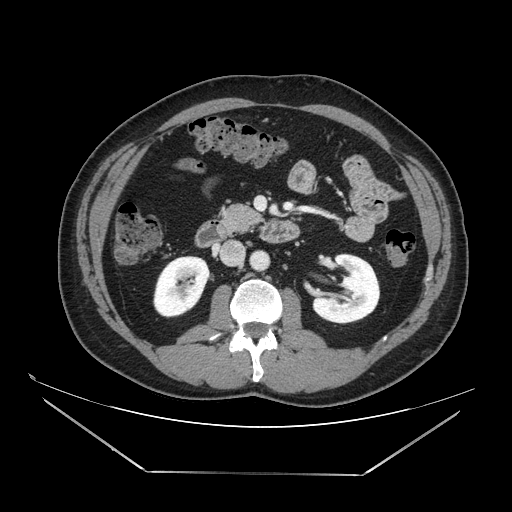
Abdomen | CT slice

The pancreas is located at 220, 204, 262, 233.